Image width 338 mm. 512x512. Computed tomography. Slice index 91.
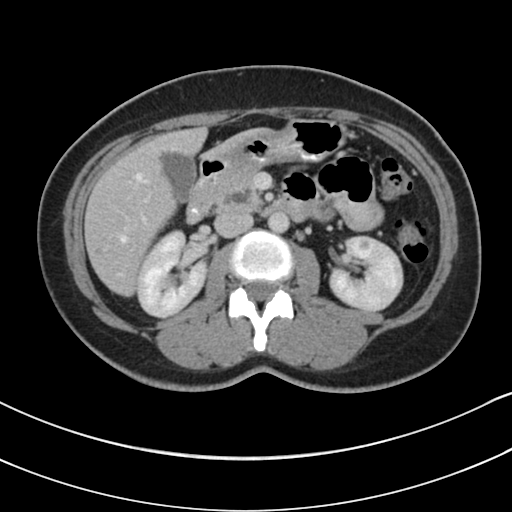

{"pancreatic_tumor": ["x1=225, y1=188, x2=253, y2=205"], "pancreas": ["x1=200, y1=160, x2=263, y2=215"]}